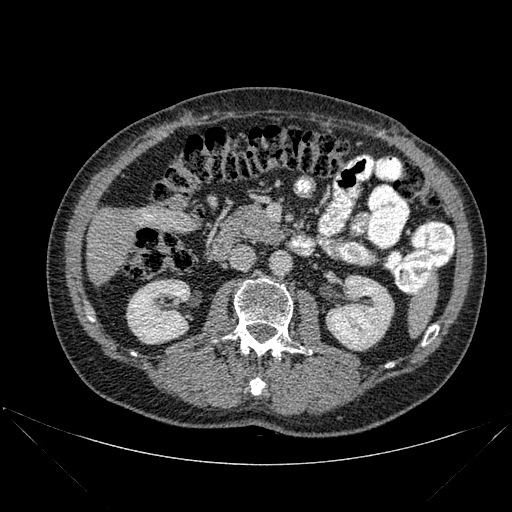

CT. 3 bone regions are bounded by (x1=250, y1=377, x2=264, y2=394), (x1=422, y1=325, x2=438, y2=345), (x1=223, y1=279, x2=312, y2=359). 2 kidney regions are bounded by (x1=326, y1=276, x2=393, y2=349), (x1=127, y1=280, x2=189, y2=343). The liver is bounded by (x1=86, y1=208, x2=135, y2=284).